FLAIR magnetic resonance.
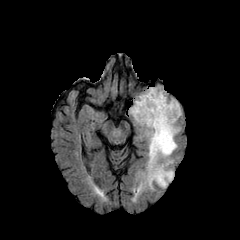
T1-weighted magnetic resonance.
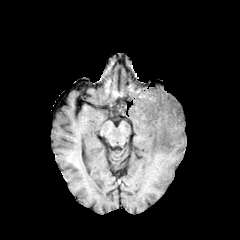
Post-contrast T1-weighted magnetic resonance.
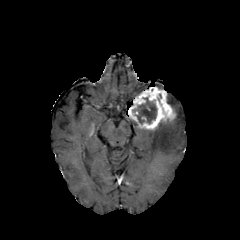
T2-weighted MR image.
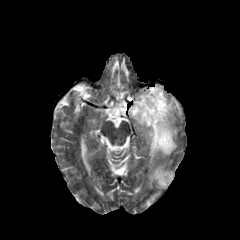
Brain.
Non-enhancing tumor core — l=137, t=98, r=156, b=123.
Edema — l=148, t=165, r=173, b=186; l=146, t=98, r=181, b=169.
Enhancing tumor — l=128, t=87, r=176, b=130.